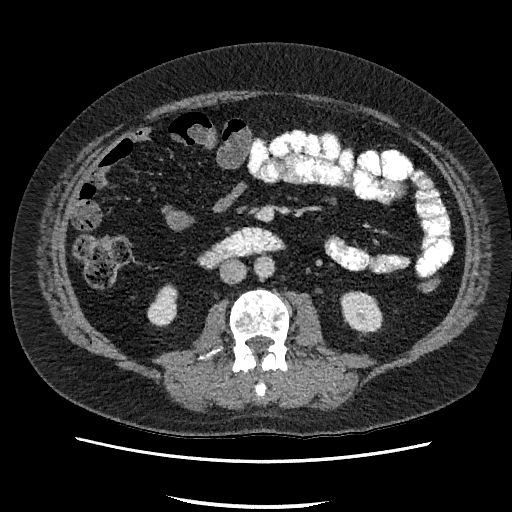 Computed tomography; 512x512 px; Abdomen
2 kidney regions are bounded by [x1=149, y1=288, x2=175, y2=324], [x1=342, y1=293, x2=380, y2=330].